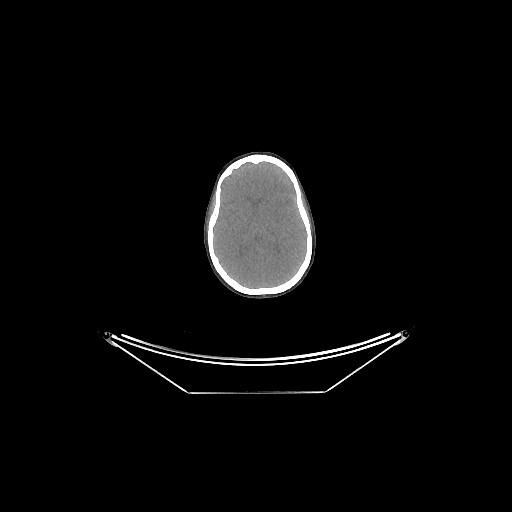 CT scan slice | Head

Brain: l=213, t=161, r=307, b=288.